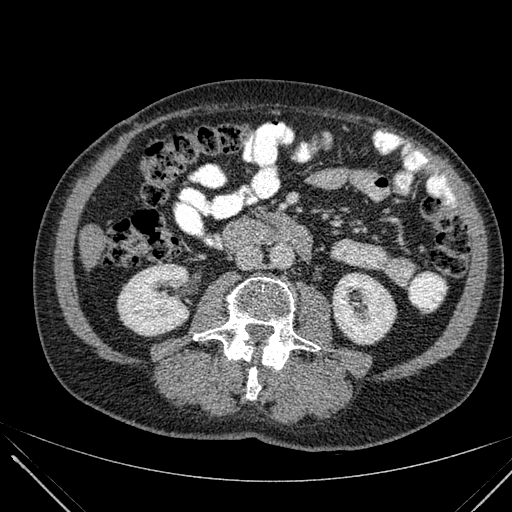 Computed tomography
2 kidney regions appear at box=[118, 264, 188, 335]; box=[333, 274, 395, 343]. The liver is at box=[80, 224, 109, 267].